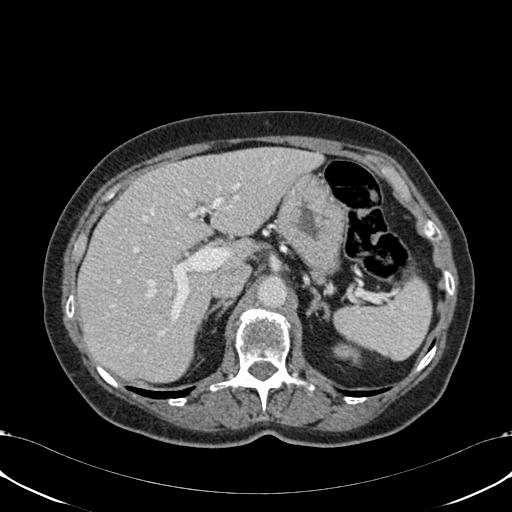
Abdomen. Computed tomography.
Annotated regions:
* kidney: (left=335, top=346, right=356, bottom=357)
* liver: (left=77, top=147, right=322, bottom=381)